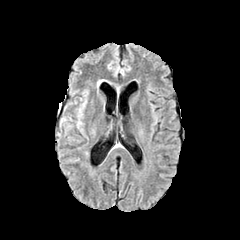
FLAIR MR.
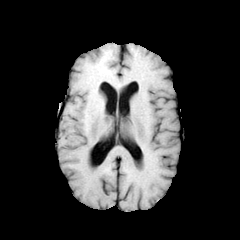
Same slice, T1-weighted MRI.
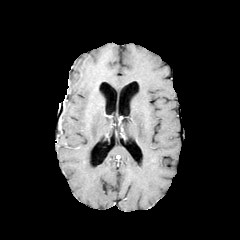
Post-contrast T1-weighted MR of the same slice.
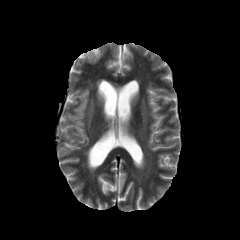
T2-weighted MR image.
240x240 px.
Segmented structures:
* edema: 57:97:86:136